240x240 px
FLAIR magnetic resonance.
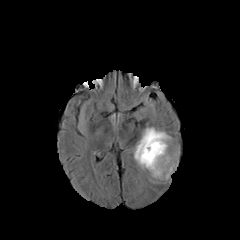
T1-weighted MR.
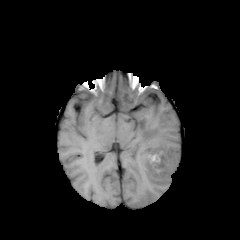
Post-contrast T1-weighted MR.
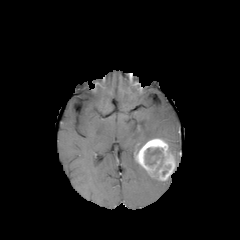
T2-weighted MRI.
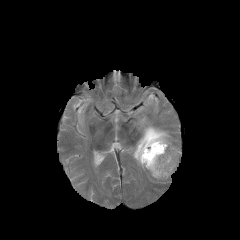
Enhancing tumor: bounding box 134, 138, 175, 180.
Edema: bounding box 128, 123, 179, 157.
Non-enhancing tumor core: bounding box 137, 137, 158, 151; 167, 142, 178, 167; 146, 148, 161, 165.